FLAIR MRI.
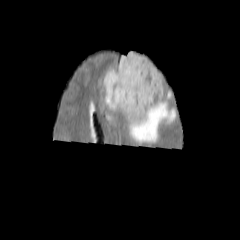
T1-weighted MR.
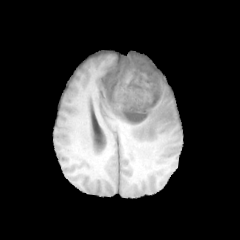
Post-contrast T1-weighted magnetic resonance.
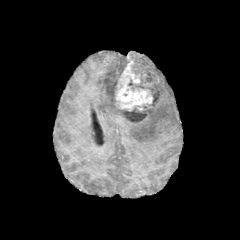
T2-weighted MR image.
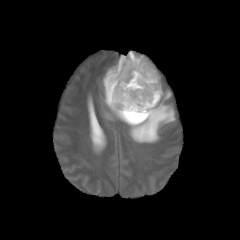
Brain | Image size 240x240
<segmentation>
  <enhancing_tumor>x1=115 y1=56 x2=152 y2=111</enhancing_tumor>
  <edema>x1=102 y1=55 x2=127 y2=90, x1=106 y1=74 x2=175 y2=143</edema>
  <non-enhancing_tumor_core>x1=104 y1=62 x2=127 y2=105, x1=128 y1=53 x2=161 y2=102, x1=121 y1=104 x2=154 y2=122</non-enhancing_tumor_core>
</segmentation>